Slice 145/260. CT image. 512x512. Liver.

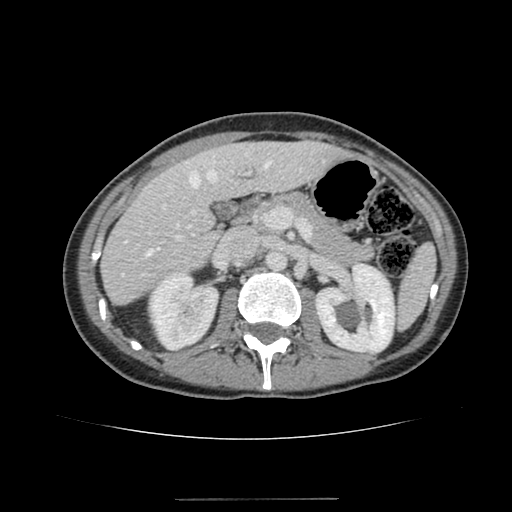

The liver is at 100,141,348,305. 2 kidney regions appear at 150,272,217,349; 316,264,394,352.